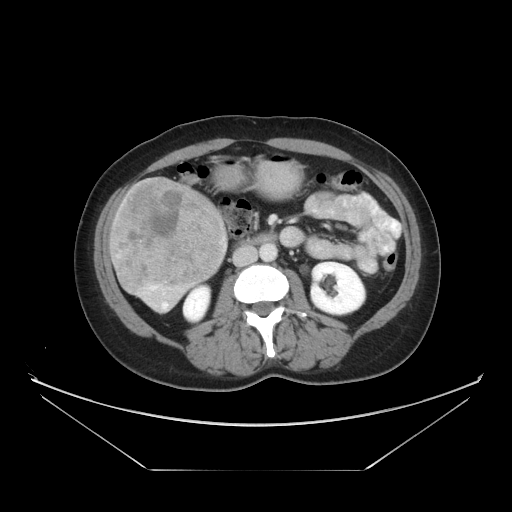
CT slice | Liver

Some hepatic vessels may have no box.
Liver tumor at bbox(113, 178, 225, 294).